CT. Field of view 476x476 mm. Thorax.

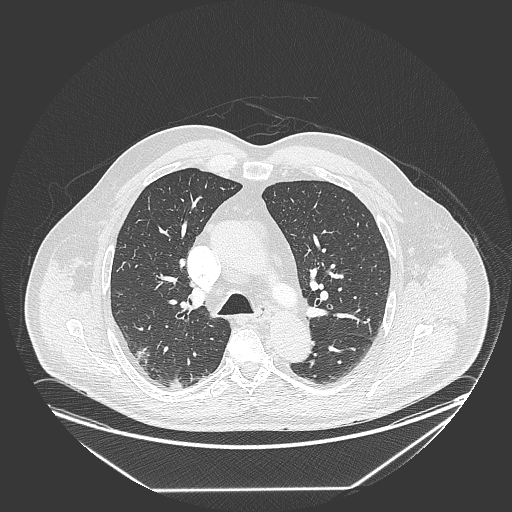 * lung tumor: x1=135, y1=351, x2=149, y2=363